CT slice. 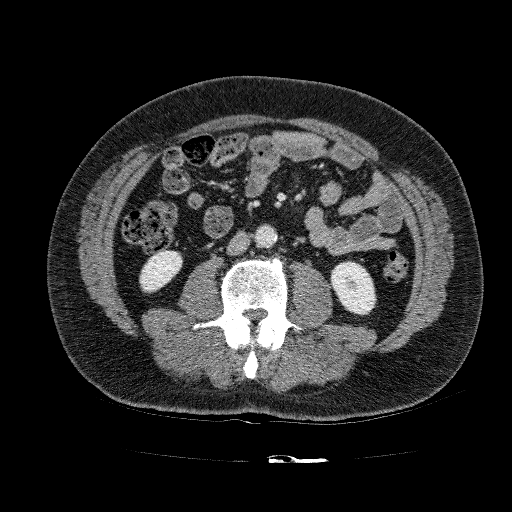

Kidney: x1=331 y1=262 x2=375 y2=314, x1=140 y1=251 x2=181 y2=291.